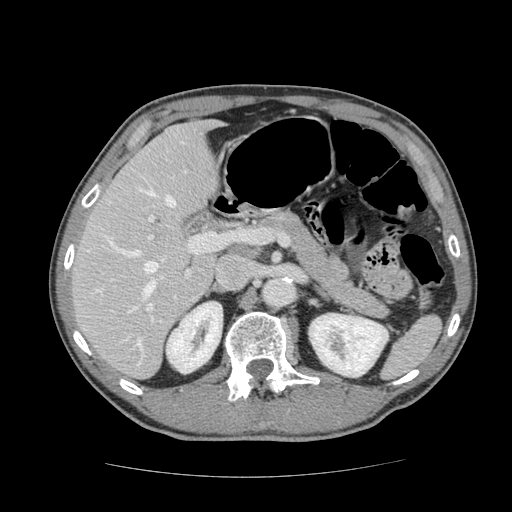

CT; Abdomen

The pancreas appears at 261, 209, 393, 321.